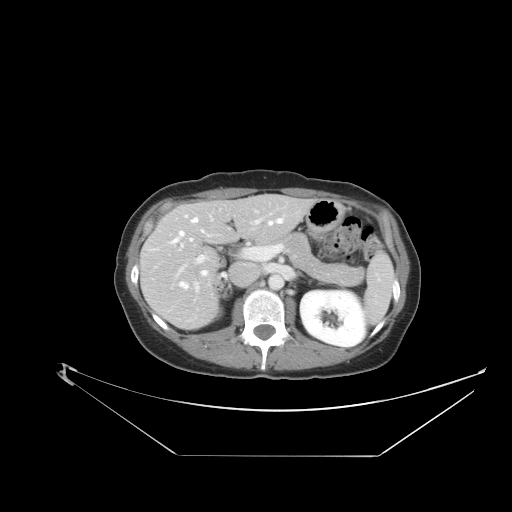 CT slice

The pancreas is bounded by box(281, 232, 365, 286).